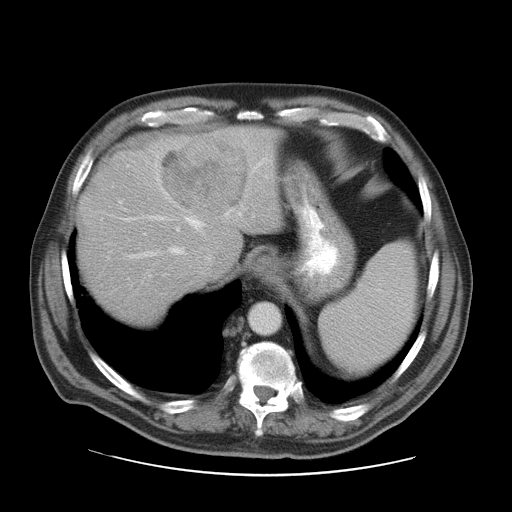
Image size 512x512, Liver, CT image

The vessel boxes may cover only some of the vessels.
Hepatic vessel at bbox(119, 201, 121, 202); bbox(176, 227, 179, 229); bbox(129, 252, 155, 257); bbox(123, 219, 131, 220); bbox(256, 159, 268, 167); bbox(150, 216, 166, 220); bbox(225, 212, 228, 216); bbox(169, 247, 183, 253); bbox(186, 218, 201, 227).
Liver tumor at bbox(160, 136, 248, 216).